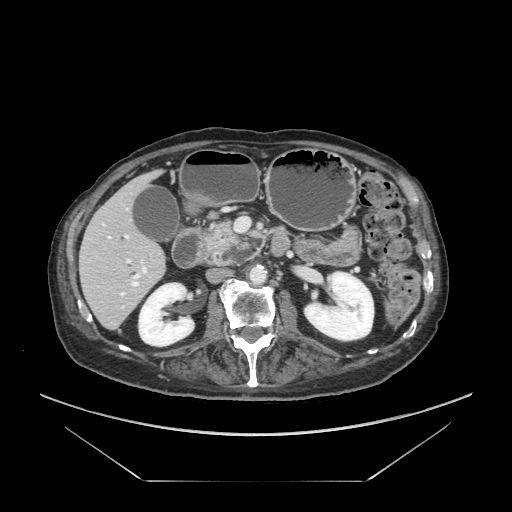
Abdomen | Computed tomography

Pancreas = [205,220,251,265].
Pancreatic tumor = [209,238,221,249].